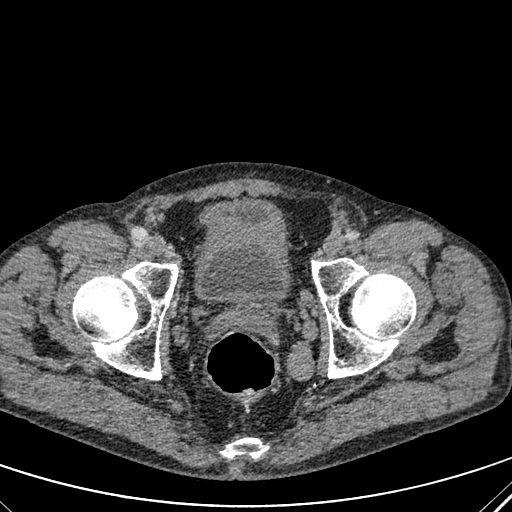 Pelvis. CT. Segmented structures:
- urinary bladder: left=200, top=207, right=282, bottom=297